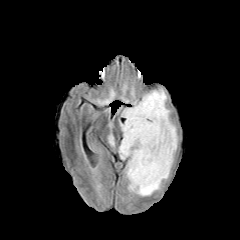
FLAIR MRI.
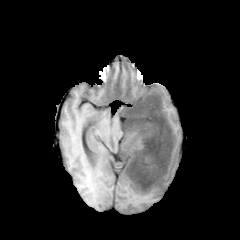
Same slice, T1-weighted magnetic resonance.
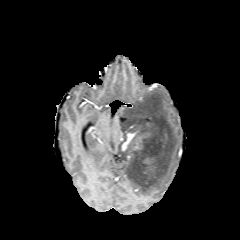
Same slice, post-contrast T1-weighted MR.
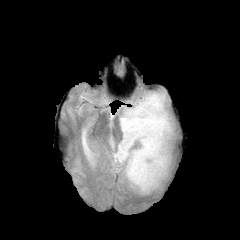
T2-weighted MRI.
Enhancing tumor at [122, 132, 136, 150].
Non-enhancing tumor core at [119, 93, 171, 194].
Edema at [123, 158, 132, 191], [130, 138, 141, 149], [133, 89, 177, 195].